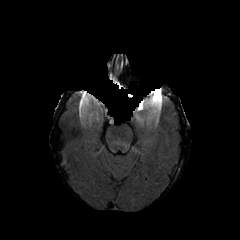
FLAIR MRI.
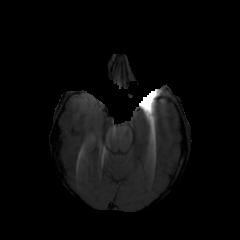
T1-weighted MR image.
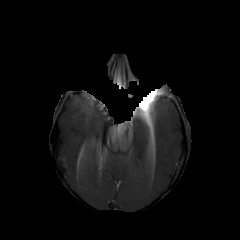
Post-contrast T1-weighted magnetic resonance.
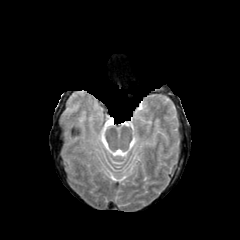
T2-weighted MR image of the same slice.
Head | Image size 240x240
The enhancing tumor lies within left=135, top=106, right=145, bottom=118. The edema is bounded by left=156, top=95, right=165, bottom=111. The non-enhancing tumor core is at left=140, top=90, right=163, bottom=124.